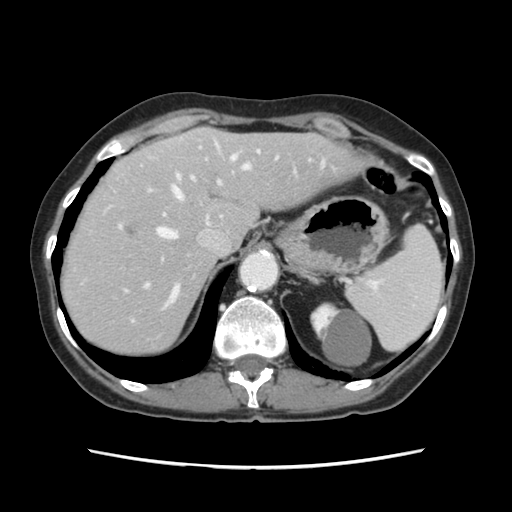
Computed tomography, Abdomen
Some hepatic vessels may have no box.
Liver tumor at box=[126, 226, 134, 234].
Hepatic vessel at box=[158, 228, 175, 238]; box=[177, 175, 179, 177]; box=[119, 225, 121, 228]; box=[145, 284, 148, 287]; box=[172, 188, 181, 197]; box=[257, 150, 259, 152]; box=[243, 165, 249, 169]; box=[191, 176, 193, 179]; box=[231, 155, 235, 160]; box=[218, 181, 220, 184].